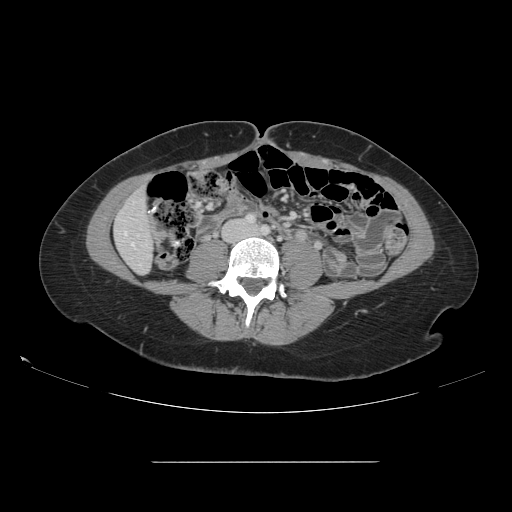

Computed tomography
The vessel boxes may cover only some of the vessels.
hepatic_vessel:
  - (left=132, top=243, right=134, bottom=247)
  - (left=124, top=231, right=126, bottom=234)